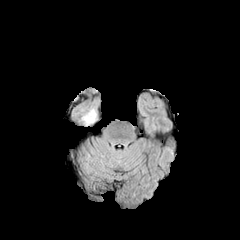
FLAIR magnetic resonance.
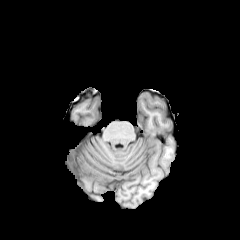
T1-weighted MRI.
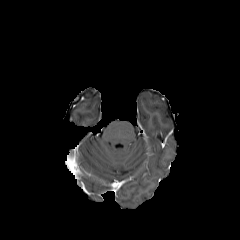
Post-contrast T1-weighted MR.
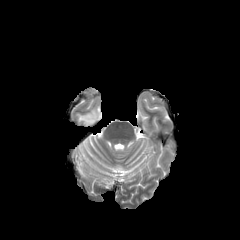
T2-weighted MR.
Head.
Edema — region(79, 107, 97, 124).